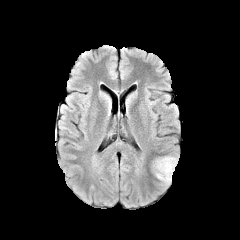
FLAIR MRI.
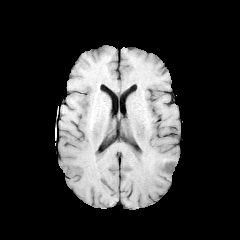
Same slice, T1-weighted magnetic resonance.
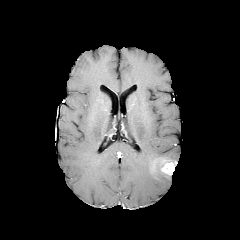
Same slice, post-contrast T1-weighted MRI.
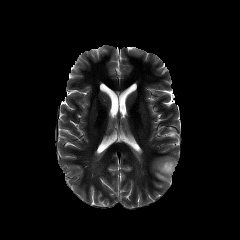
T2-weighted MR.
Edema = 153 156 177 185.
Enhancing tumor = 161 161 177 175.